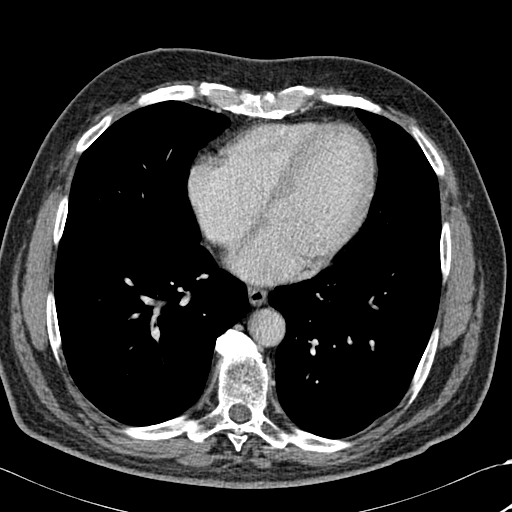
512x512 px; CT
Annotated regions:
* bone: 440 224 451 274, 140 83 379 118, 125 330 348 452, 77 116 110 151, 54 199 67 242, 46 295 60 352, 413 333 437 394, 414 129 443 174
* lung: 54 100 249 426, 268 108 441 438